FLAIR MRI.
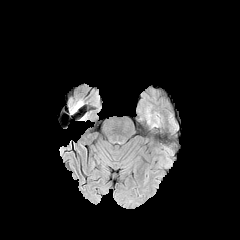
T1-weighted MR.
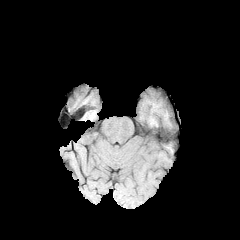
Post-contrast T1-weighted magnetic resonance.
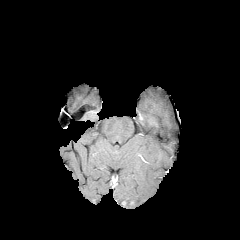
T2-weighted MR image.
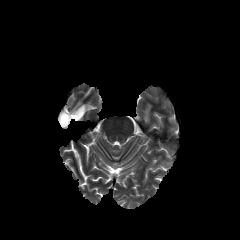
Brain.
<segmentation>
  <edema>x1=69, y1=100, x2=82, y2=114</edema>
</segmentation>